CT scan slice. Slice 183 of 574. 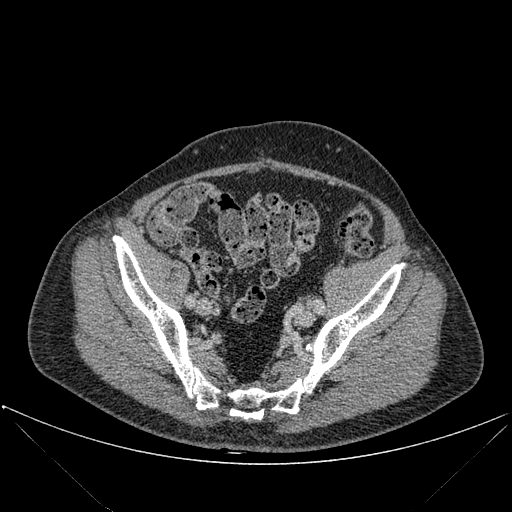 {
  "bone": [
    "<box>230,409,263,419</box>",
    "<box>113,235,219,409</box>",
    "<box>228,263,404,413</box>"
  ]
}